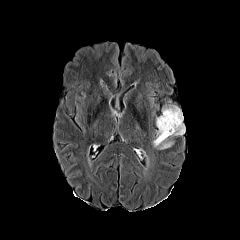
FLAIR MR image.
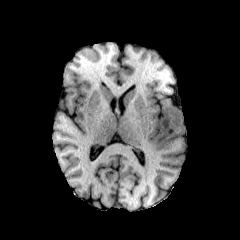
Same slice, T1-weighted MRI.
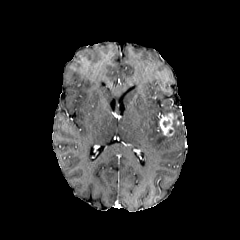
Post-contrast T1-weighted MRI.
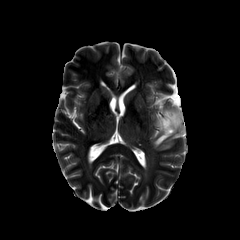
T2-weighted MR of the same slice.
Brain; 240x240
Findings:
• edema: 162, 103, 185, 136; 151, 127, 174, 150
• enhancing tumor: 158, 113, 178, 137